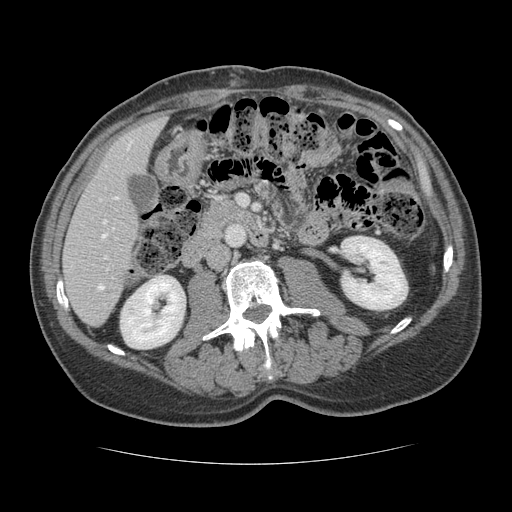
Computed tomography, Liver
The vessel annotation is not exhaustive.
Segmented structures:
- hepatic vessel: box=[104, 256, 107, 258]; box=[102, 234, 106, 236]; box=[127, 141, 131, 149]; box=[103, 220, 106, 222]; box=[98, 284, 103, 288]; box=[114, 197, 117, 198]